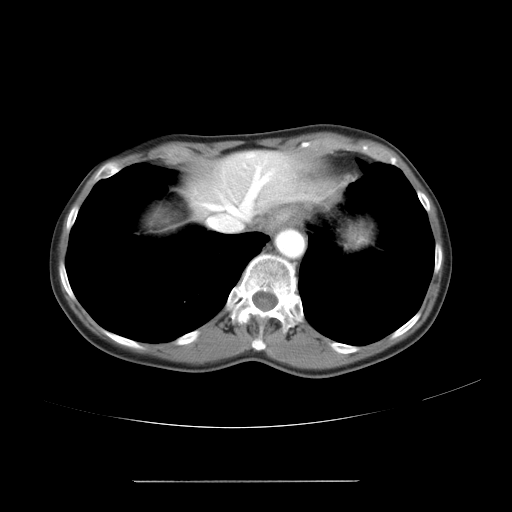
CT scan slice, Image size 512x512, Liver
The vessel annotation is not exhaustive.
The hepatic vessel lies within <bbox>201, 154, 275, 230</bbox>.